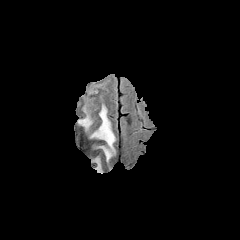
FLAIR MR image.
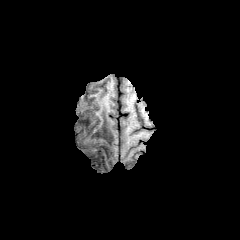
T1-weighted MRI of the same slice.
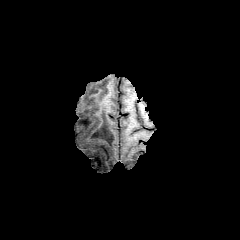
Post-contrast T1-weighted MR of the same slice.
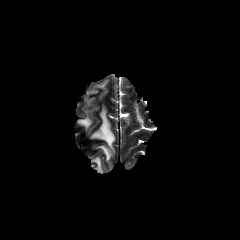
T2-weighted MR of the same slice.
Head
3 edema regions are bounded by {"x1": 88, "y1": 105, "x2": 115, "y2": 162}, {"x1": 94, "y1": 157, "x2": 102, "y2": 173}, {"x1": 78, "y1": 109, "x2": 93, "y2": 131}.